240x240.
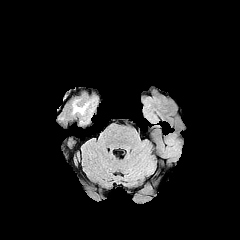
FLAIR MRI.
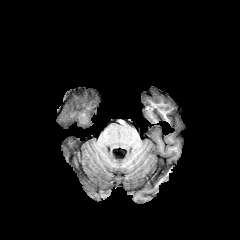
T1-weighted MR image.
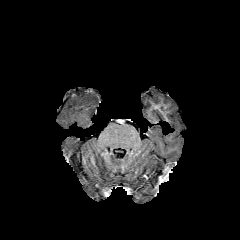
Post-contrast T1-weighted magnetic resonance.
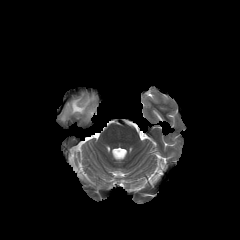
T2-weighted magnetic resonance.
<segmentation>
  <edema>(left=71, top=98, right=95, bottom=115), (left=87, top=105, right=94, bottom=121)</edema>
</segmentation>